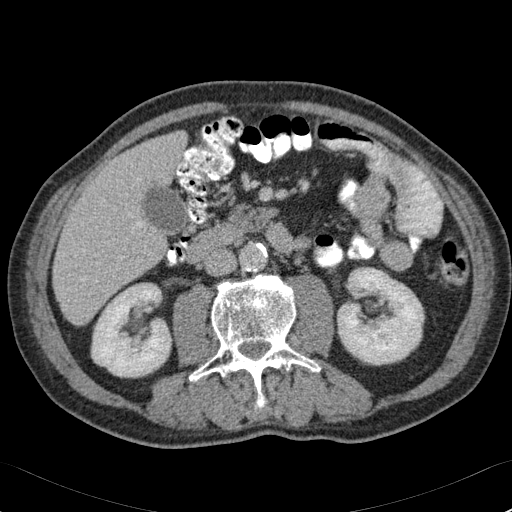 CT
The liver lies within 53,132,186,323. 2 kidney regions are located at 337,268,423,364; 92,283,170,376.